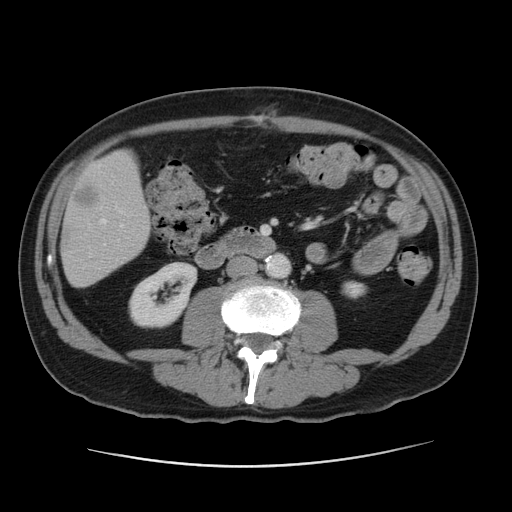 CT
Kidney at [x1=130, y1=263, x2=195, y2=326], [x1=342, y1=281, x2=366, y2=298].
Liver at [x1=62, y1=152, x2=148, y2=285].
Focal liver lesion at [x1=60, y1=234, x2=70, y2=249], [x1=75, y1=186, x2=101, y2=207].